FLAIR MRI.
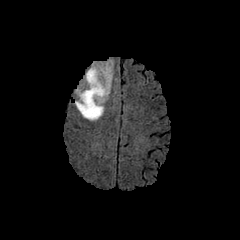
T1-weighted MR.
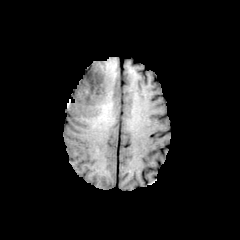
Post-contrast T1-weighted MR.
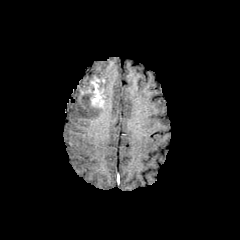
T2-weighted MR.
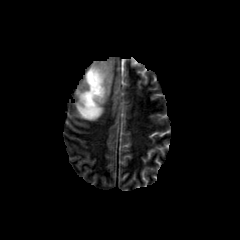
Head
enhancing_tumor:
  - 81:72:105:107
edema:
  - 75:89:104:121
  - 84:64:112:99